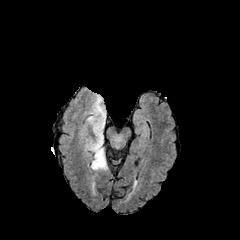
FLAIR MR image.
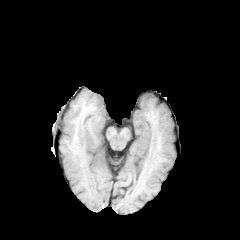
T1-weighted magnetic resonance of the same slice.
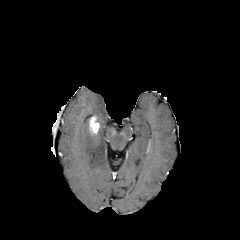
Post-contrast T1-weighted MR.
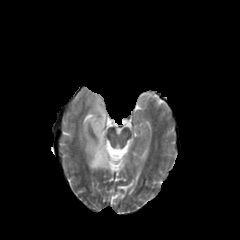
T2-weighted magnetic resonance.
edema: rect(81, 93, 108, 171) | enhancing tumor: rect(90, 116, 99, 133)